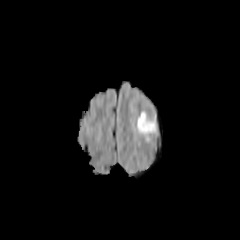
FLAIR MRI.
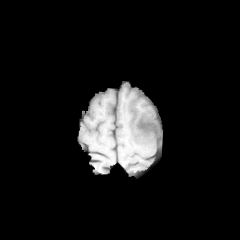
T1-weighted MRI.
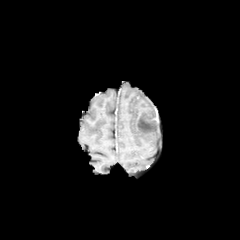
Post-contrast T1-weighted magnetic resonance of the same slice.
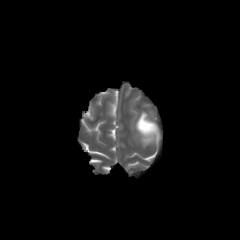
T2-weighted magnetic resonance.
Head. Image size 240x240.
edema:
  - bbox(137, 111, 160, 145)